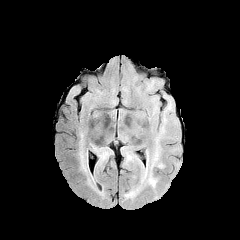
FLAIR MR.
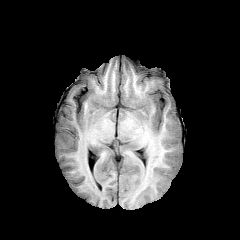
T1-weighted MRI.
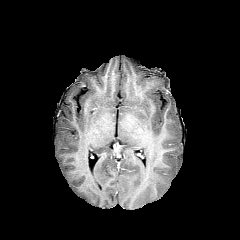
Post-contrast T1-weighted MR image of the same slice.
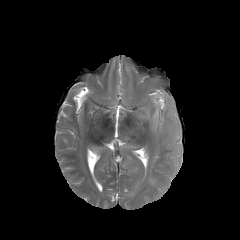
T2-weighted MR.
Image size 240x240.
2 edema regions appear at (90,144,105,169), (80,144,87,169).